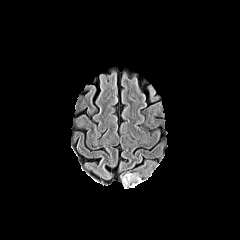
FLAIR MR.
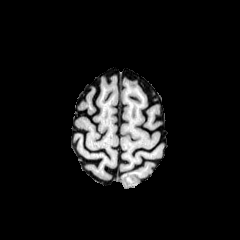
T1-weighted MRI of the same slice.
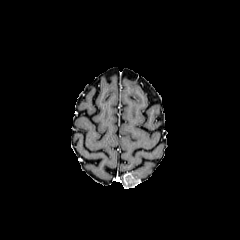
Post-contrast T1-weighted MR image.
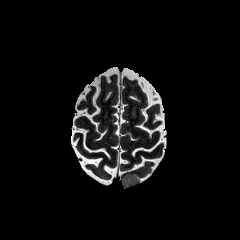
Same slice, T2-weighted magnetic resonance.
The enhancing tumor is bounded by left=123, top=173, right=140, bottom=186.